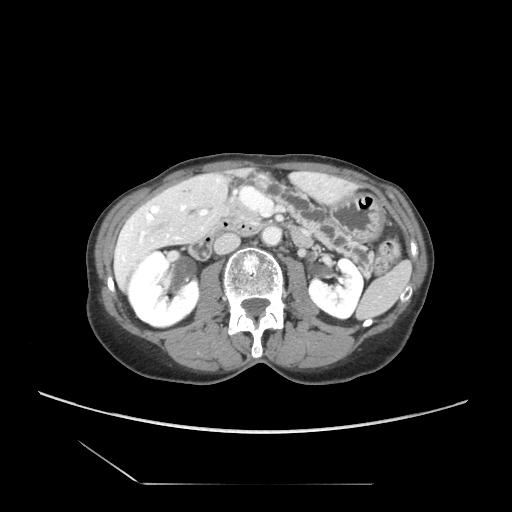
CT scan slice
Segmented structures:
• pancreas: <bbox>264, 182, 373, 276</bbox>